Brain | Field of view 240x240 mm
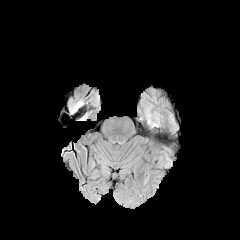
FLAIR magnetic resonance.
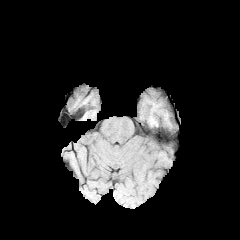
T1-weighted MRI of the same slice.
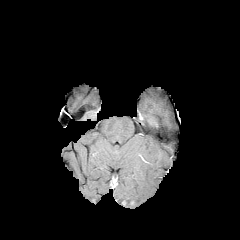
Same slice, post-contrast T1-weighted MR.
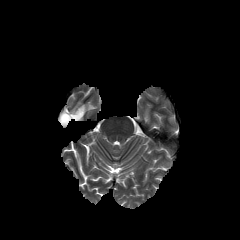
T2-weighted magnetic resonance of the same slice.
The edema is at [x1=69, y1=100, x2=83, y2=114].